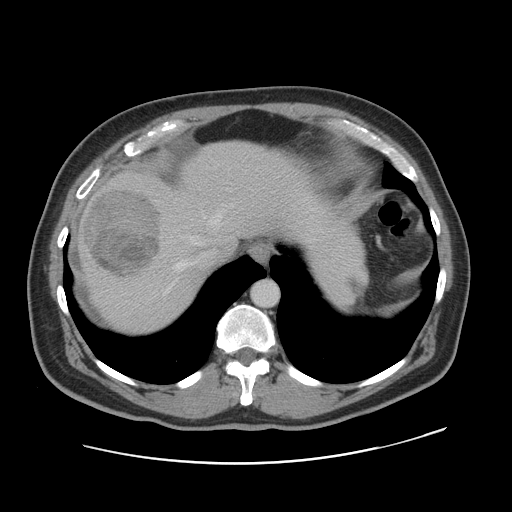
Liver. CT image.
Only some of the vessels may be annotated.
Liver tumor: bounding box left=83, top=188, right=162, bottom=281.
Hepatic vessel: bounding box left=174, top=261, right=195, bottom=269; left=162, top=278, right=178, bottom=295; left=230, top=203, right=233, bottom=207; left=188, top=235, right=204, bottom=245; left=207, top=204, right=225, bottom=227; left=179, top=235, right=182, bottom=237; left=197, top=254, right=213, bottom=268.